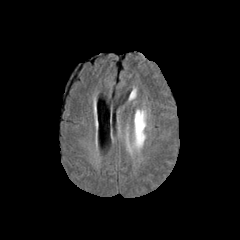
FLAIR magnetic resonance.
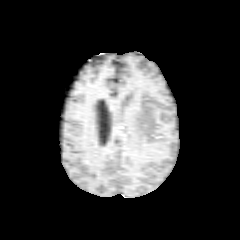
T1-weighted magnetic resonance.
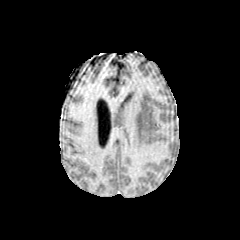
Post-contrast T1-weighted MR of the same slice.
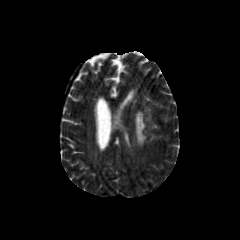
Same slice, T2-weighted MR image.
240x240
Annotated regions:
* edema: [x1=134, y1=110, x2=145, y2=147]